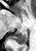 MRI slice. 36x51. Hippocampus.

Segmented structures:
* posterior hippocampus: (12, 31, 27, 44)